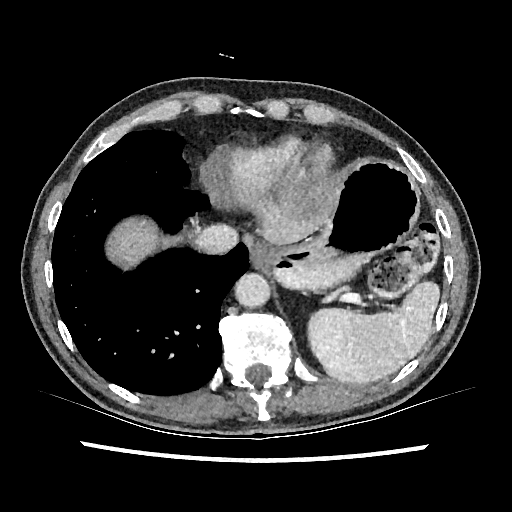 Computed tomography; Abdomen
Liver = 107,218,167,266; 246,167,332,243.
Focal liver lesion = 276,174,341,223.